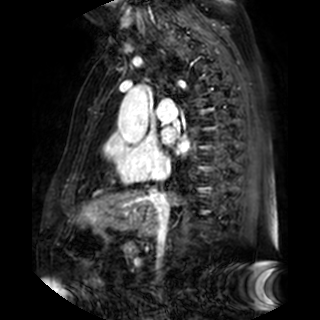

Image size 320x320; Magnetic resonance; Cardiac

left_atrium:
  - <bbox>162, 127, 175, 142</bbox>
  - <bbox>175, 141, 189, 152</bbox>